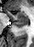 MRI slice, Hippocampus
{
  "posterior_hippocampus": [
    "<box>13,22,27,27</box>"
  ],
  "anterior_hippocampus": [
    "<box>7,11,27,21</box>"
  ]
}